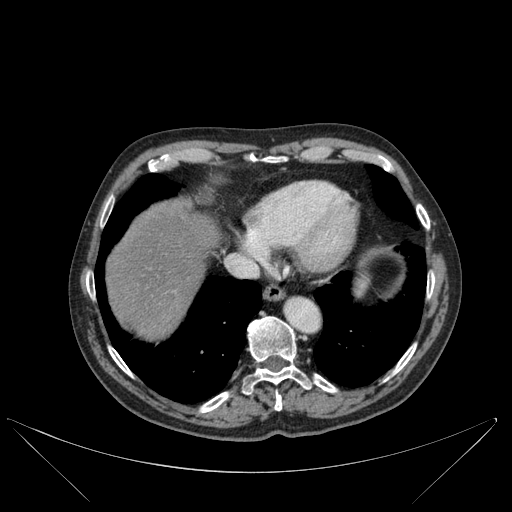 CT image
Bone = <box>103,202,110,217</box>, <box>109,347,132,376</box>, <box>148,161,157,171</box>, <box>392,344,416,375</box>, <box>378,157,390,170</box>, <box>416,204,429,228</box>, <box>249,155,285,162</box>, <box>242,317,311,393</box>, <box>86,278,94,297</box>, <box>314,376,336,392</box>, <box>275,392,281,410</box>, <box>200,392,228,412</box>, <box>427,273,434,297</box>.
Liver = <box>106,211,218,340</box>.
Lung = <box>366,165,418,228</box>, <box>314,242,426,387</box>, <box>95,173,261,403</box>.
Hepatic lesion = <box>166,291,176,300</box>.